Image size 512x512. Computed tomography. Abdomen. 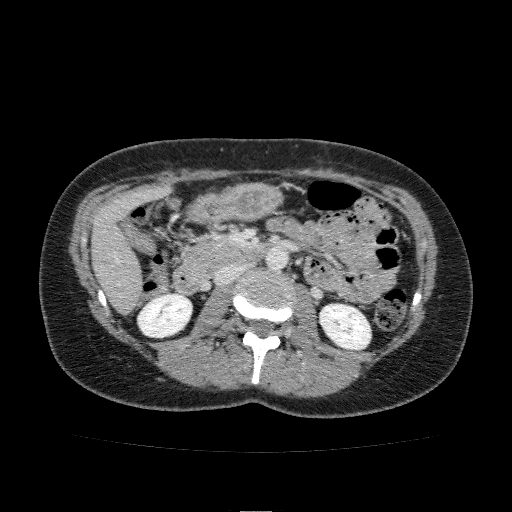

kidney: <bbox>320, 304, 370, 349</bbox>, <bbox>138, 294, 191, 337</bbox> | liver: <bbox>91, 187, 170, 311</bbox>